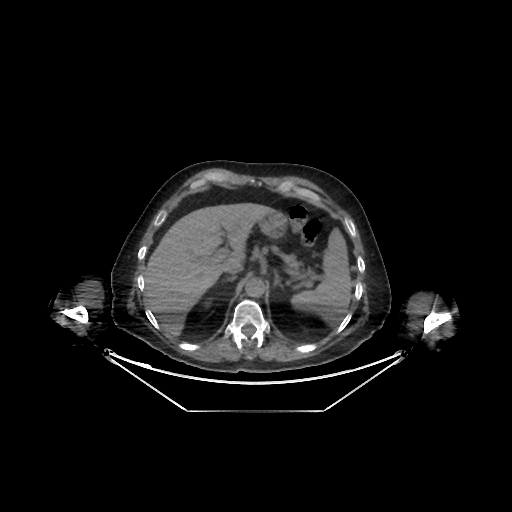

Liver, 512x512 px, CT scan slice
The kidney lies within (204, 297, 214, 308). The liver is bounded by (141, 203, 274, 335).